Brain, Field of view 240x240 mm
FLAIR MR.
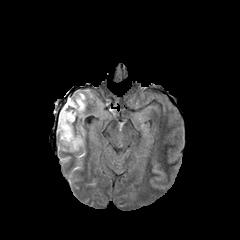
T1-weighted MR.
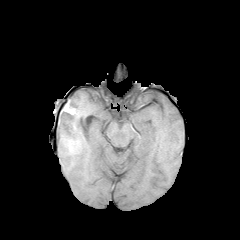
Post-contrast T1-weighted magnetic resonance.
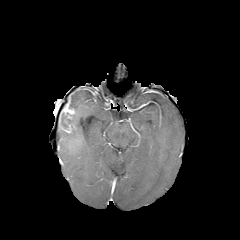
T2-weighted MR image.
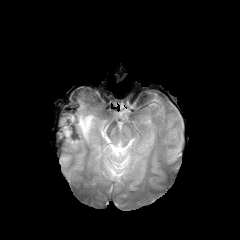
The edema is at 58:91:97:157. The non-enhancing tumor core lies within 80:119:87:133.